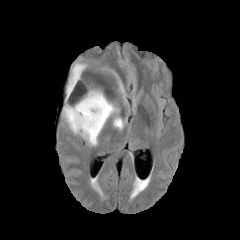
FLAIR MR.
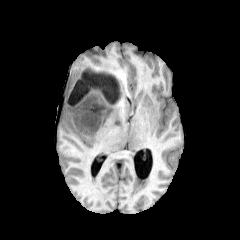
T1-weighted MRI.
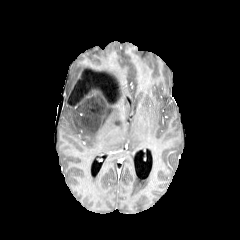
Post-contrast T1-weighted MRI of the same slice.
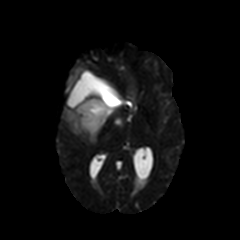
T2-weighted MRI of the same slice.
Head.
The edema lies within {"x1": 62, "y1": 63, "x2": 124, "y2": 145}. The non-enhancing tumor core appears at {"x1": 75, "y1": 73, "x2": 120, "y2": 130}.